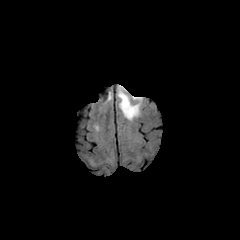
FLAIR MRI.
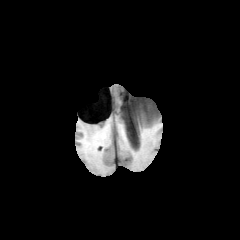
T1-weighted MRI of the same slice.
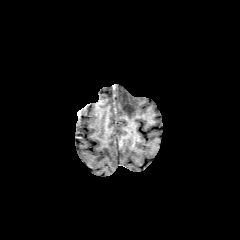
Post-contrast T1-weighted magnetic resonance of the same slice.
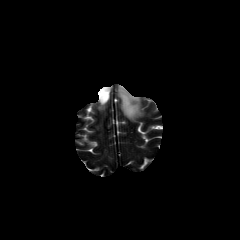
T2-weighted magnetic resonance of the same slice.
Head
Findings:
• edema: x1=117 y1=86 x2=141 y2=120